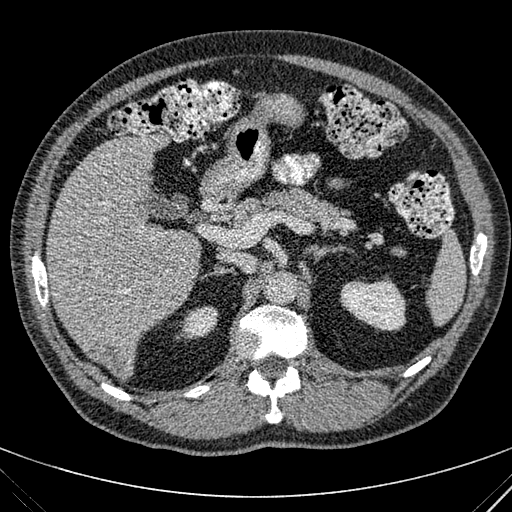

CT, Image size 512x512
liver: x1=47, y1=134, x2=197, y2=377 | liver lesion: x1=85, y1=336, x2=132, y2=376 | kidney: x1=182, y1=307, x2=217, y2=337; x1=341, y1=281, x2=405, y2=330